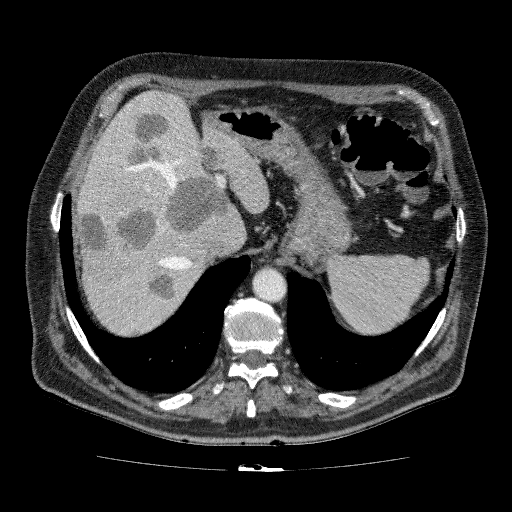 512x512. Abdomen. Computed tomography. Liver = (78,90,269,334).
Focal liver lesion = (125,109,171,164), (158,179,168,188), (123,327,143,334), (164,141,233,236), (145,271,177,302), (78,205,158,259).